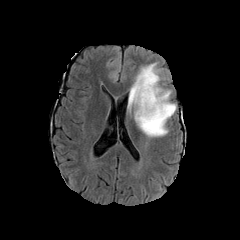
FLAIR MR image.
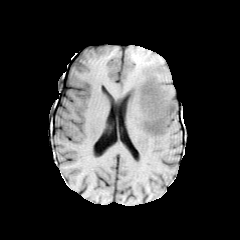
T1-weighted MRI of the same slice.
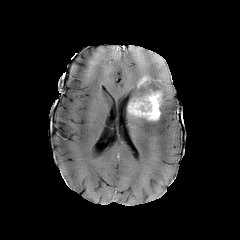
Post-contrast T1-weighted MR image.
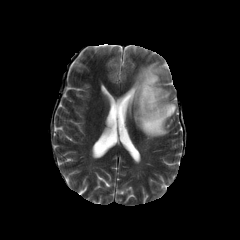
T2-weighted MR image.
240x240 | Brain
Edema — x1=128 y1=62 x2=176 y2=138.
Enhancing tumor — x1=138 y1=76 x2=148 y2=86, x1=127 y1=87 x2=161 y2=120.
Non-enhancing tumor core — x1=142 y1=80 x2=151 y2=95, x1=132 y1=105 x2=145 y2=113.